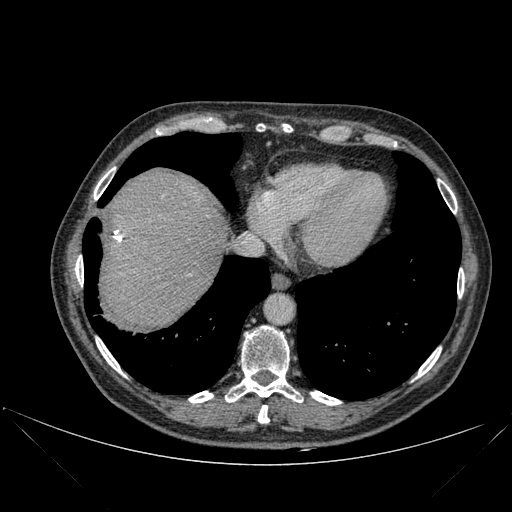
CT image. 3 lung regions are located at rect(98, 132, 241, 209); rect(83, 217, 270, 394); rect(295, 152, 461, 399). 11 bone regions are bounded by rect(188, 391, 213, 402); rect(258, 405, 269, 423); rect(225, 326, 302, 402); rect(96, 338, 124, 375); rect(416, 348, 441, 378); rect(283, 124, 292, 131); rect(310, 391, 341, 405); rect(457, 268, 464, 297); rect(94, 168, 114, 199); rect(75, 255, 83, 285); rect(441, 182, 457, 213). The liver lies within rect(99, 173, 227, 333).